Image size 240x240 | Brain
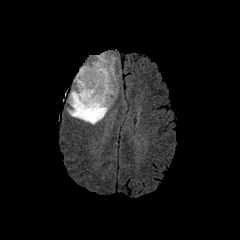
FLAIR MR image.
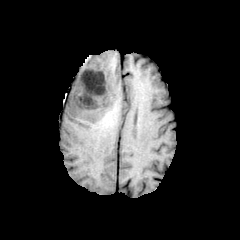
T1-weighted magnetic resonance.
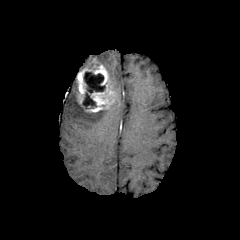
Post-contrast T1-weighted MR.
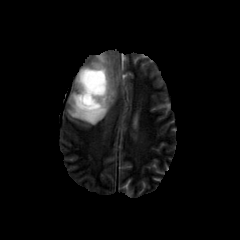
T2-weighted MR image of the same slice.
Enhancing tumor: x1=75 y1=58 x2=114 y2=113.
Non-enhancing tumor core: x1=81 y1=93 x2=95 y2=108, x1=84 y1=71 x2=105 y2=92.
Edema: x1=96 y1=53 x2=116 y2=99, x1=67 y1=83 x2=110 y2=125.